Image width 240 mm; Head
FLAIR magnetic resonance.
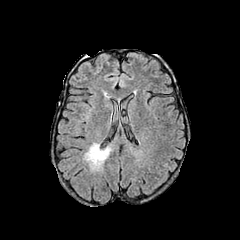
T1-weighted MRI.
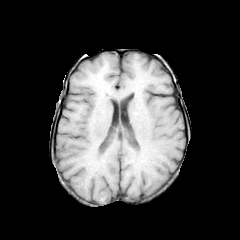
Post-contrast T1-weighted MR image.
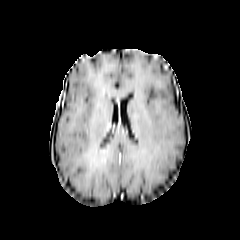
T2-weighted MRI.
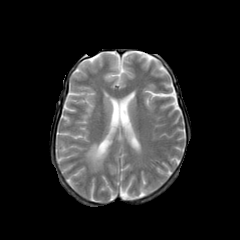
Findings:
• non-enhancing tumor core: x1=90 y1=150 x2=105 y2=166
• edema: x1=83 y1=142 x2=112 y2=171